Brain, Image size 240x240, Slice 82 of 155
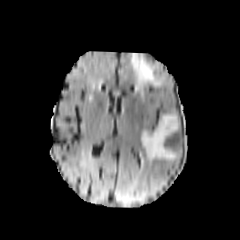
FLAIR MR.
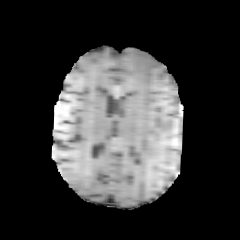
T1-weighted MRI.
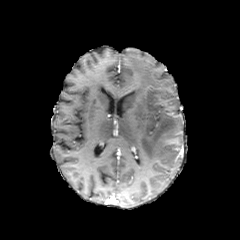
Post-contrast T1-weighted MR image.
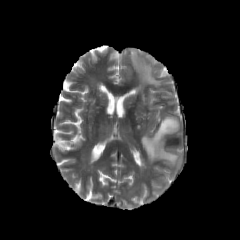
T2-weighted MRI.
2 edema regions are located at (130, 52, 162, 100), (141, 113, 182, 165).